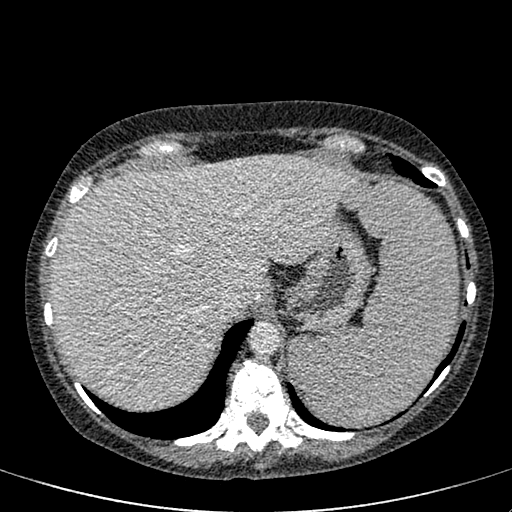

512x512 px | CT
The liver lies within box=[53, 157, 356, 408].